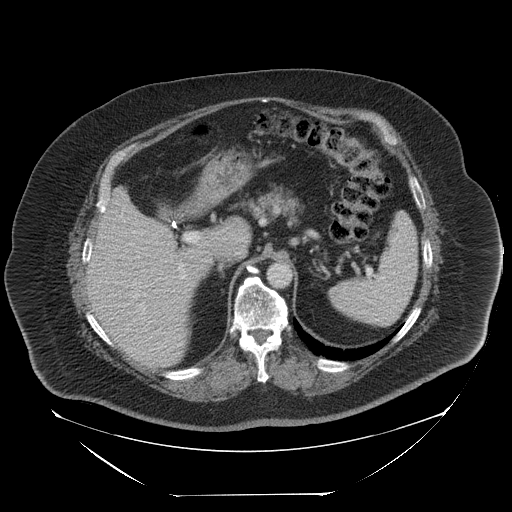 Abdomen. 512x512. Computed tomography. <segmentation>
  <spleen>{"x1": 329, "y1": 214, "x2": 417, "y2": 324}</spleen>
</segmentation>